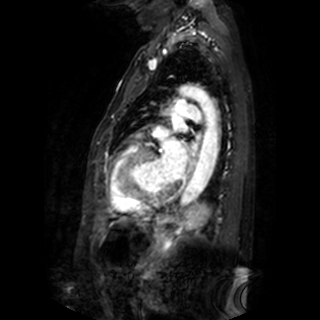

Magnetic resonance
- left atrium: x1=172 y1=115 x2=183 y2=129, x1=159 y1=140 x2=187 y2=181